Abdomen; Field of view 379 mm wide, 2.50 mm slice spacing; CT slice
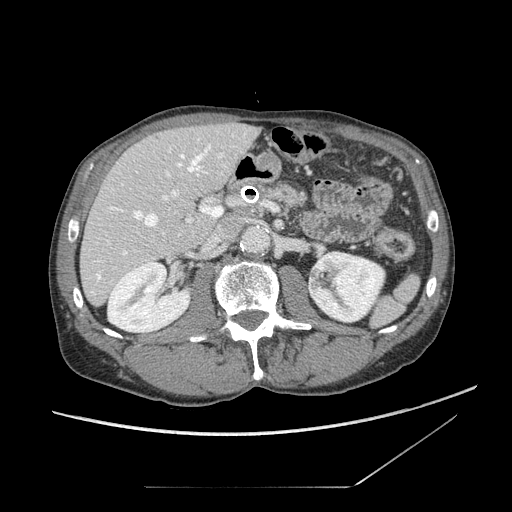
Annotated regions:
* pancreas: box=[270, 186, 305, 207]